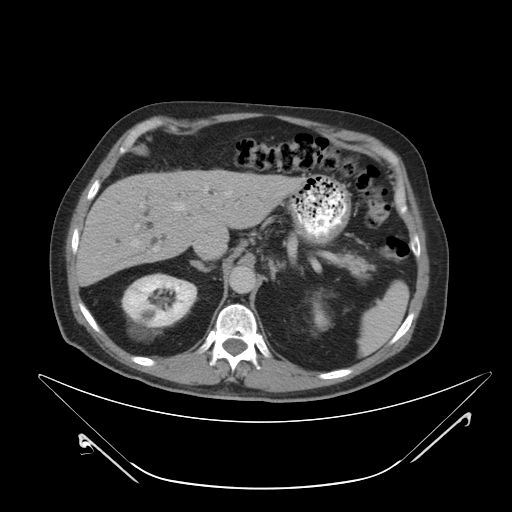
CT image.

Findings:
* pancreas: [339, 254, 365, 271]